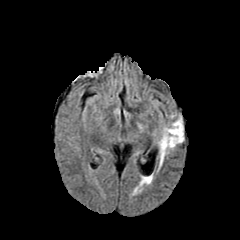
FLAIR MR image.
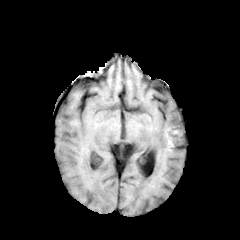
T1-weighted MR image.
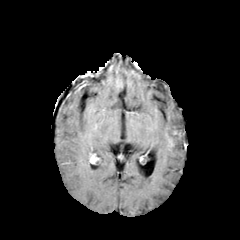
Post-contrast T1-weighted MR image.
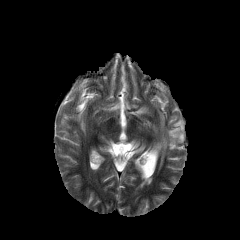
Same slice, T2-weighted MRI.
Head
edema:
  - bbox=[140, 178, 151, 185]
  - bbox=[157, 116, 183, 165]